512x512. CT.

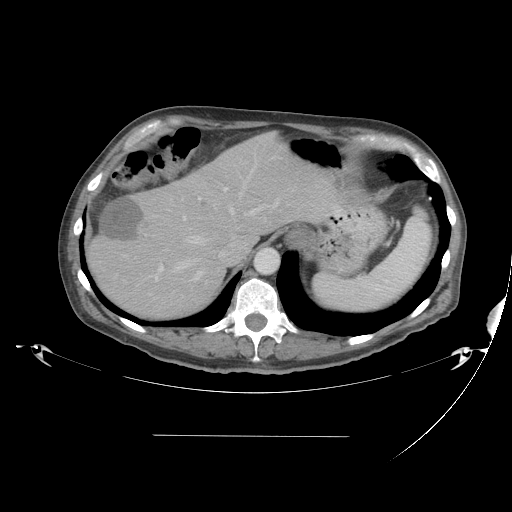
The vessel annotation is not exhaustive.
<segmentation>
  <liver_tumor>98:198:140:238</liver_tumor>
  <hepatic_vessel>186:235:206:244, 182:215:186:221, 239:165:256:197, 163:248:169:250, 172:258:198:271, 241:236:243:237, 223:187:227:191, 245:207:262:215, 191:270:204:280, 214:203:219:208, 149:264:163:281, 229:204:234:215, 198:197:201:199</hepatic_vessel>
</segmentation>